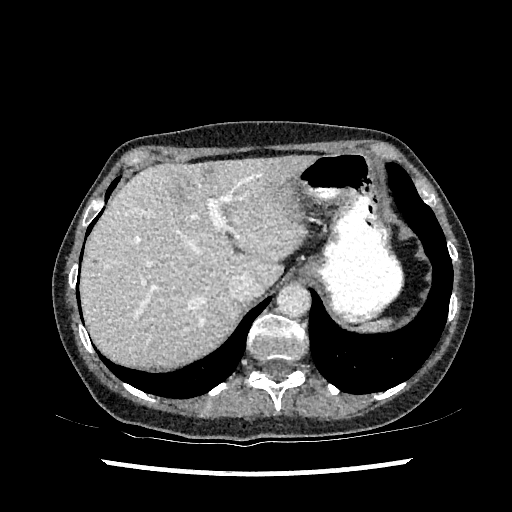

CT; Abdomen; Image size 512x512
The liver is located at (left=80, top=156, right=315, bottom=367). 3 hepatic lesion regions are located at (left=206, top=166, right=217, bottom=176), (left=274, top=181, right=293, bottom=209), (left=170, top=176, right=195, bottom=204).